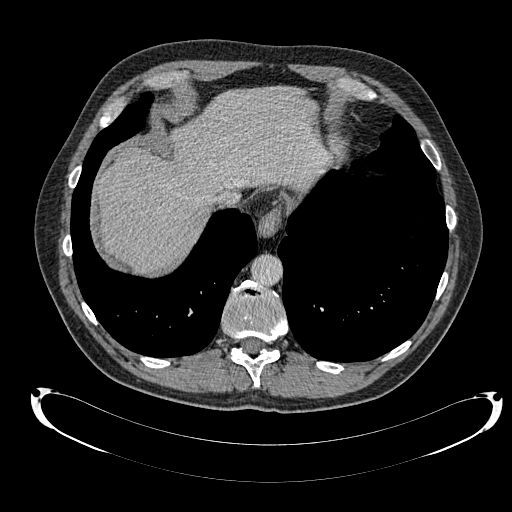

512x512. Computed tomography. Liver.
Liver = (98,87,329,273).